FLAIR MR image.
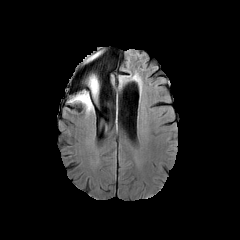
T1-weighted magnetic resonance.
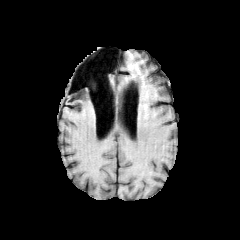
Post-contrast T1-weighted MRI.
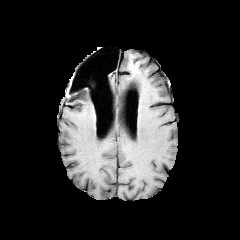
T2-weighted MRI.
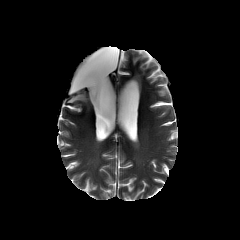
240x240 px
Segmented structures:
- edema: region(70, 74, 101, 112)